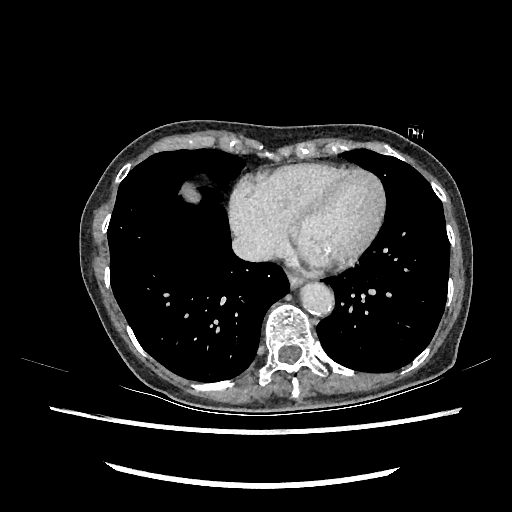
CT

Liver — (x1=185, y1=187, x2=198, y2=201).